Head. Slice 104/155.
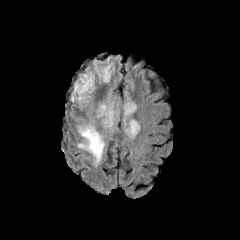
FLAIR MR.
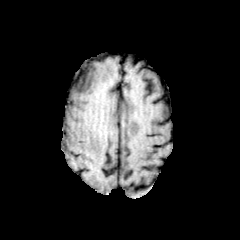
T1-weighted MR.
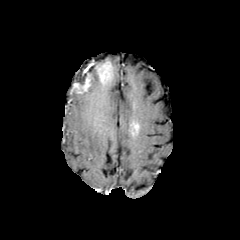
Post-contrast T1-weighted magnetic resonance of the same slice.
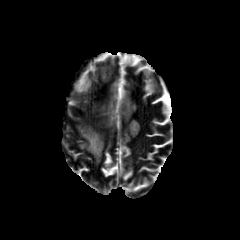
Same slice, T2-weighted MR image.
non-enhancing_tumor_core:
  - <box>130,123,137,134</box>
  - <box>76,73,86,83</box>
enhancing_tumor:
  - <box>74,68,90,93</box>
edema:
  - <box>105,107,113,118</box>
  - <box>74,74,94,101</box>
  - <box>78,126,104,165</box>
  - <box>124,103,135,115</box>